Liver | CT slice | Slice index 138 | Image width 422 mm
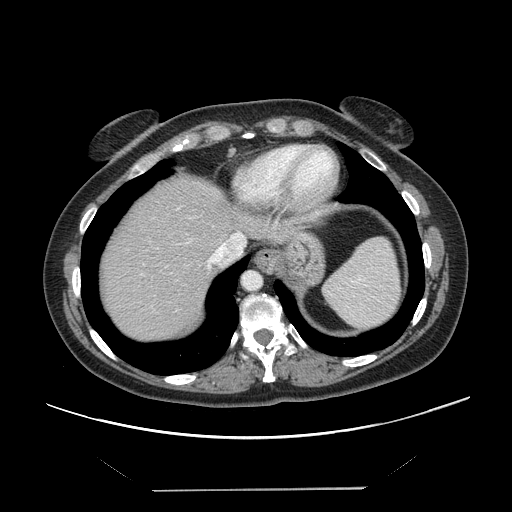
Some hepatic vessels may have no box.
Hepatic vessel — <bbox>206, 232, 243, 270</bbox>, <bbox>188, 239, 191, 242</bbox>.